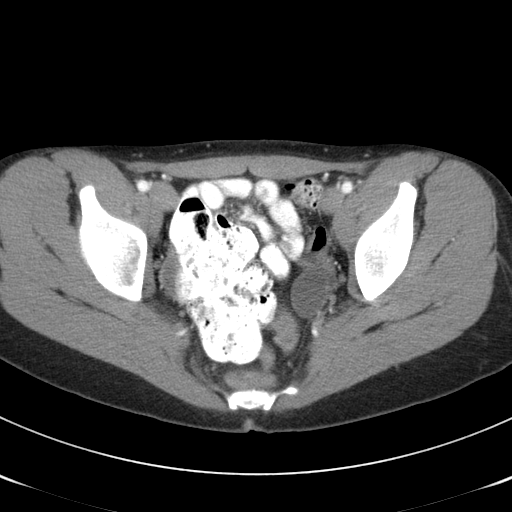
512x512; CT slice
Annotated regions:
• colon tumor: 317,250,334,270; 274,316,296,336